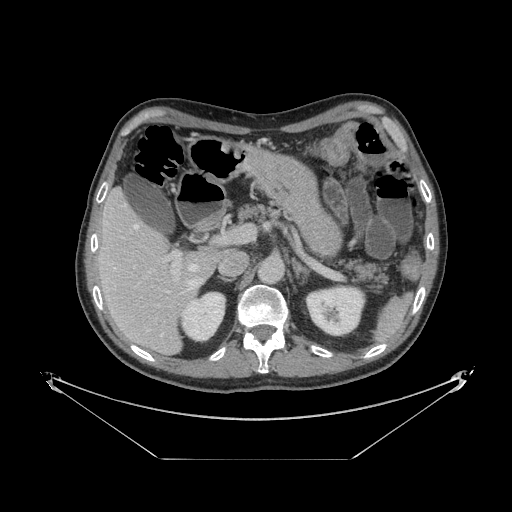 Computed tomography

2 pancreas regions are bounded by region(324, 257, 389, 292); region(235, 203, 274, 223).